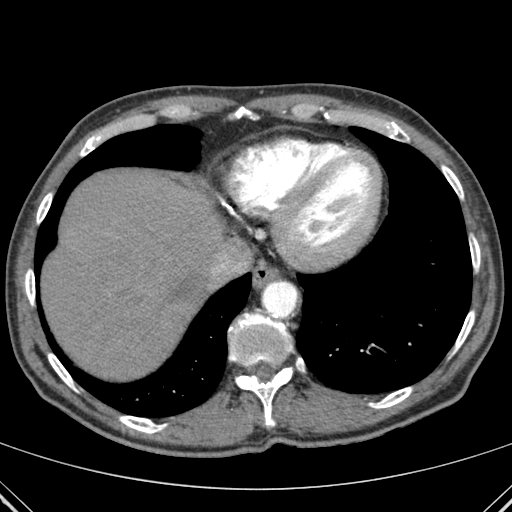

CT image, 512x512

Bone: 235, 107, 256, 119; 36, 193, 51, 223; 369, 387, 411, 408; 296, 358, 304, 371; 228, 313, 292, 366; 235, 368, 292, 425; 80, 134, 101, 156; 470, 238, 480, 269; 382, 122, 407, 139; 25, 269, 34, 304; 454, 311, 474, 350; 442, 166, 463, 198; 48, 353, 76, 390; 119, 416, 165, 433.
Liver: 41, 169, 225, 381.
Lung: 296, 126, 471, 393; 36, 124, 251, 416.